Hippocampus | Magnetic resonance

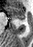 Anterior hippocampus — 6, 7, 24, 20.